Magnetic resonance. Slice index 20. 35x53 px.

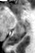

- posterior hippocampus: (left=7, top=28, right=20, bottom=46)